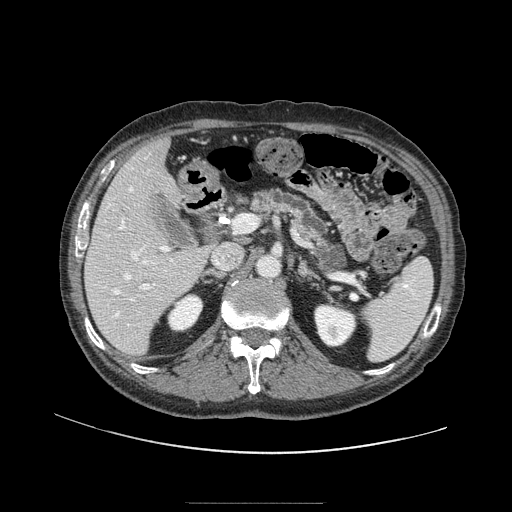 CT scan slice; Abdomen
Pancreas — 248:190:345:269.